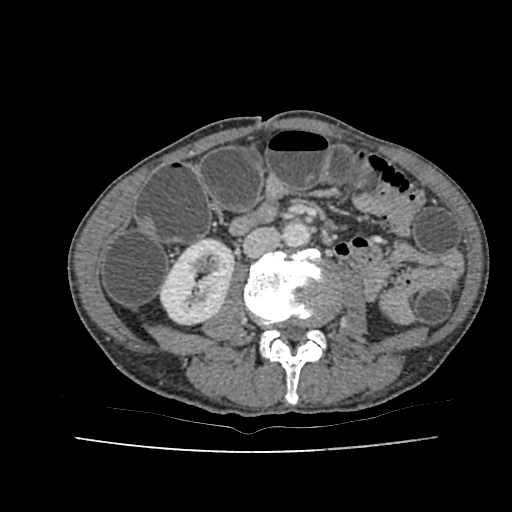

CT, Abdomen
<segmentation>
  <kidney>161, 240, 233, 323</kidney>
</segmentation>